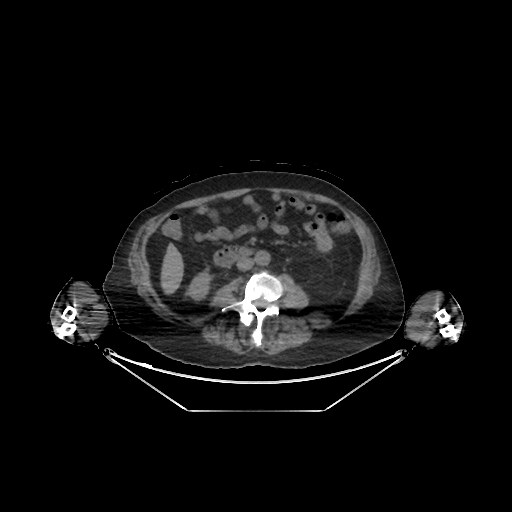
512x512 px | CT slice | Abdomen
The liver appears at rect(161, 244, 183, 293). The kidney appears at rect(184, 267, 214, 302).